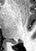
Magnetic resonance, 36x51 px
The posterior hippocampus is at 8, 39, 16, 43.